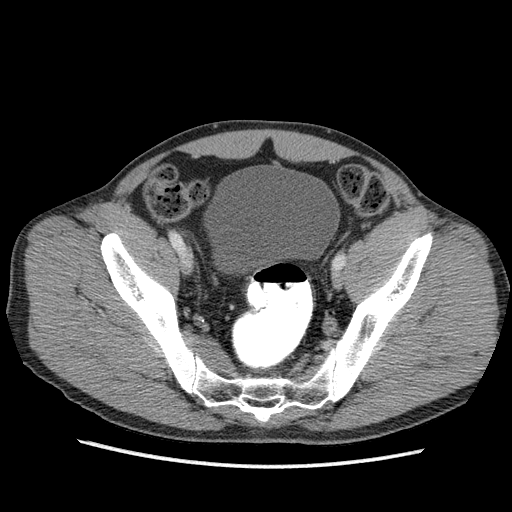 CT scan slice | Lower abdomen

Segmented structures:
• urinary bladder: region(204, 165, 339, 273)